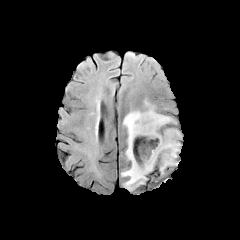
FLAIR MR image.
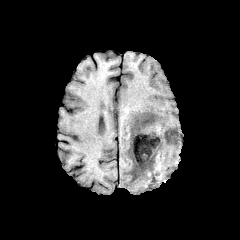
Same slice, T1-weighted magnetic resonance.
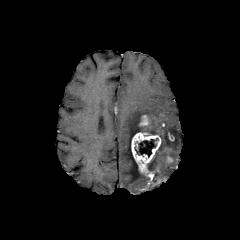
Post-contrast T1-weighted MRI.
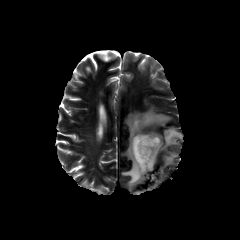
T2-weighted magnetic resonance.
The edema lies within {"x1": 121, "y1": 108, "x2": 181, "y2": 191}. 3 non-enhancing tumor core regions appear at {"x1": 138, "y1": 124, "x2": 157, "y2": 135}, {"x1": 159, "y1": 131, "x2": 175, "y2": 143}, {"x1": 134, "y1": 138, "x2": 158, "y2": 157}. 2 enhancing tumor regions appear at {"x1": 140, "y1": 115, "x2": 149, "y2": 125}, {"x1": 131, "y1": 132, "x2": 160, "y2": 172}.